FLAIR MRI.
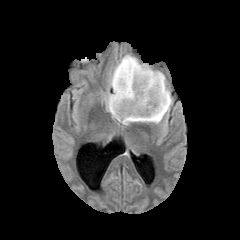
T1-weighted MR.
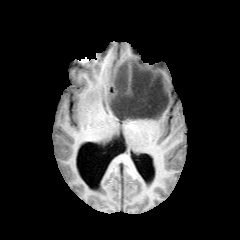
Post-contrast T1-weighted magnetic resonance.
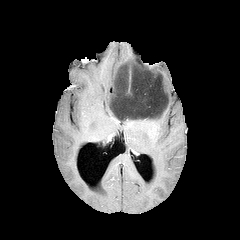
T2-weighted MR image.
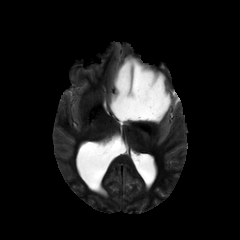
240x240
Segmented structures:
* non-enhancing tumor core: [x1=110, y1=60, x2=169, y2=121]
* enhancing tumor: [x1=128, y1=66, x2=131, y2=93]
* edema: [x1=103, y1=53, x2=173, y2=126]